FLAIR MRI.
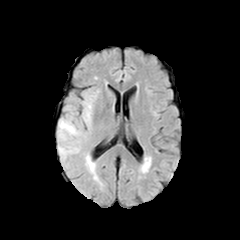
T1-weighted MRI.
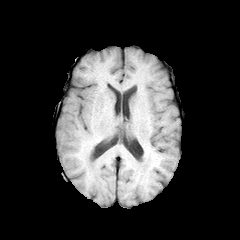
Post-contrast T1-weighted MRI.
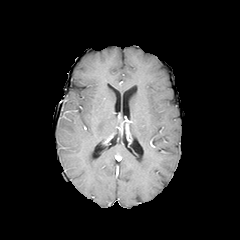
T2-weighted MRI.
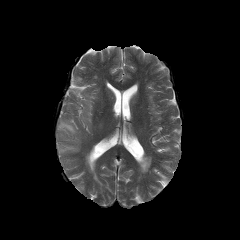
Brain
Edema: box(82, 95, 94, 129); box(57, 116, 82, 157).